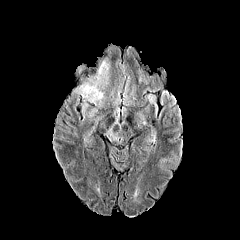
FLAIR MR.
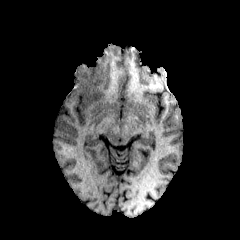
T1-weighted magnetic resonance.
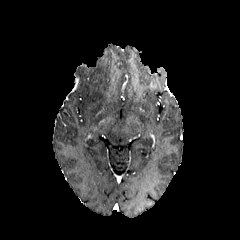
Same slice, post-contrast T1-weighted MR image.
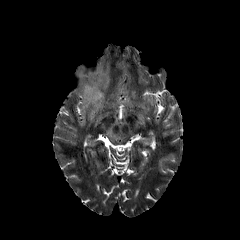
T2-weighted MR.
The edema is bounded by {"x1": 75, "y1": 66, "x2": 108, "y2": 107}.